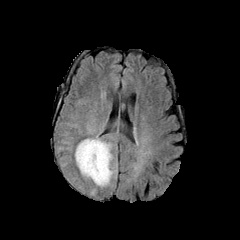
FLAIR magnetic resonance.
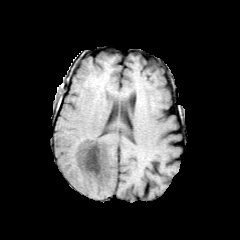
T1-weighted MR image.
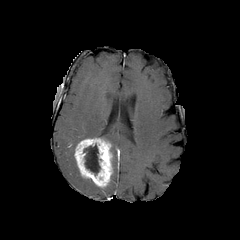
Post-contrast T1-weighted MR.
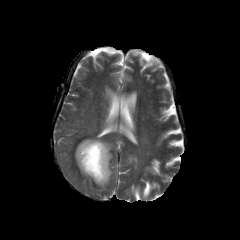
T2-weighted MR image.
Head
edema: (x1=58, y1=131, x2=73, y2=152), (x1=84, y1=116, x2=119, y2=196), (x1=66, y1=122, x2=79, y2=128) | enhancing tumor: (x1=75, y1=137, x2=112, y2=186) | non-enhancing tumor core: (x1=83, y1=144, x2=100, y2=174)